FLAIR MRI.
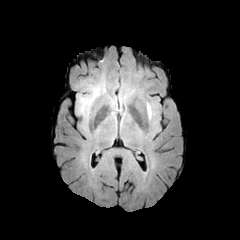
T1-weighted MRI.
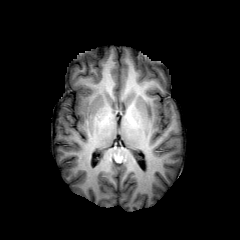
Post-contrast T1-weighted magnetic resonance.
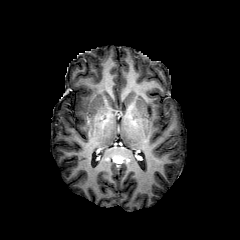
T2-weighted MR image.
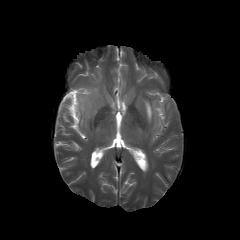
Edema: <bbox>146, 103, 153, 120</bbox>.